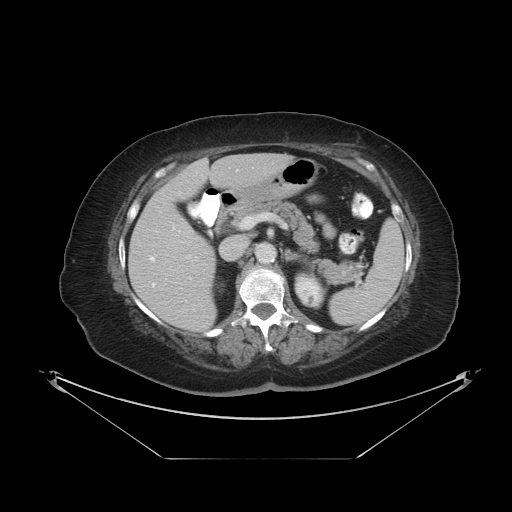 Liver; CT slice
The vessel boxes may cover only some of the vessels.
{
  "hepatic_vessel": [
    "151, 282, 155, 287",
    "236, 169, 237, 170",
    "148, 254, 155, 261"
  ]
}